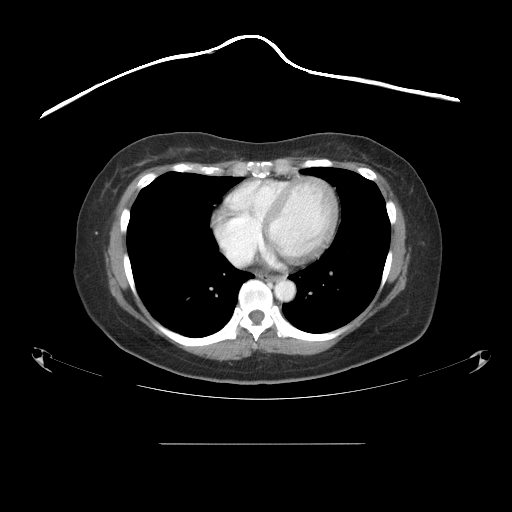 512x512 px, CT

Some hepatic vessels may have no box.
The hepatic vessel is located at [x1=226, y1=249, x2=254, y2=265].